Abdomen; CT slice; Field of view 403x403 mm; Image size 512x512
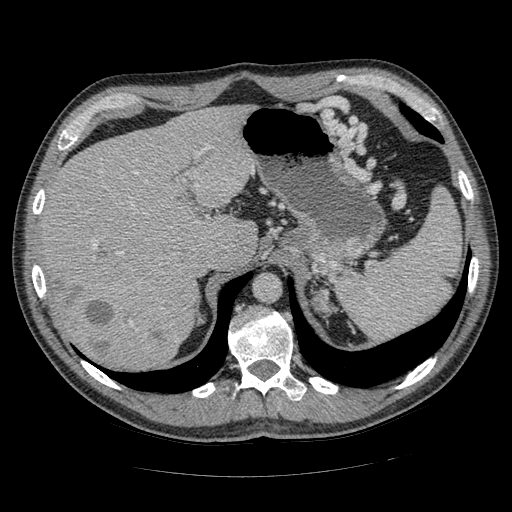 The pancreatic tumor appears at x1=312 y1=289 x2=332 y2=313.